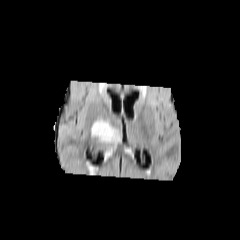
FLAIR MR image.
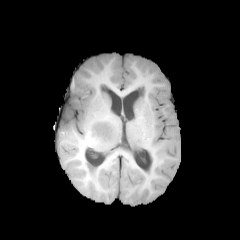
Same slice, T1-weighted MRI.
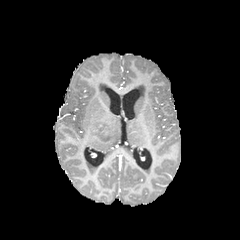
Post-contrast T1-weighted MR.
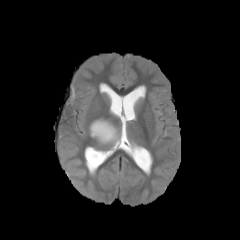
T2-weighted MR.
240x240.
{"enhancing_tumor": [{"x1": 98, "y1": 123, "x2": 110, "y2": 136}], "edema": [{"x1": 89, "y1": 118, "x2": 119, "y2": 145}], "non-enhancing_tumor_core": [{"x1": 93, "y1": 120, "x2": 111, "y2": 138}]}